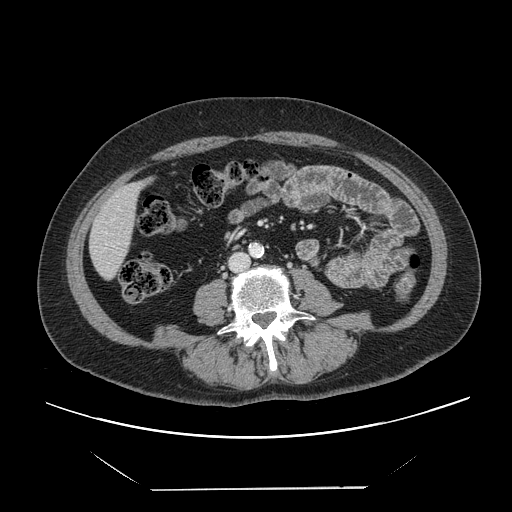 CT scan slice, 512x512 px
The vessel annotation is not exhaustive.
The hepatic vessel is bounded by (105,232,106,233).